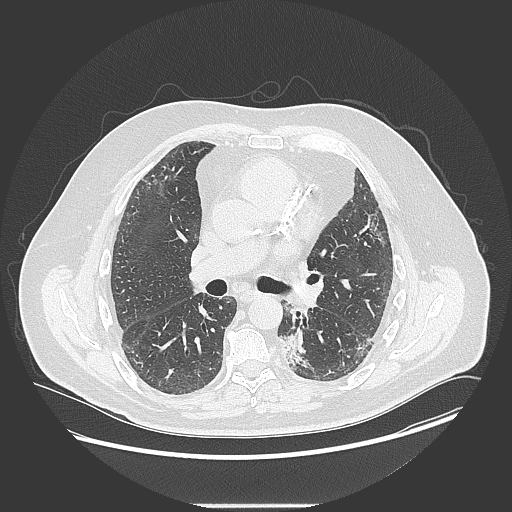
Lung; CT image

<segmentation>
  <lung_tumor><box>277,299,316,375</box></lung_tumor>
</segmentation>